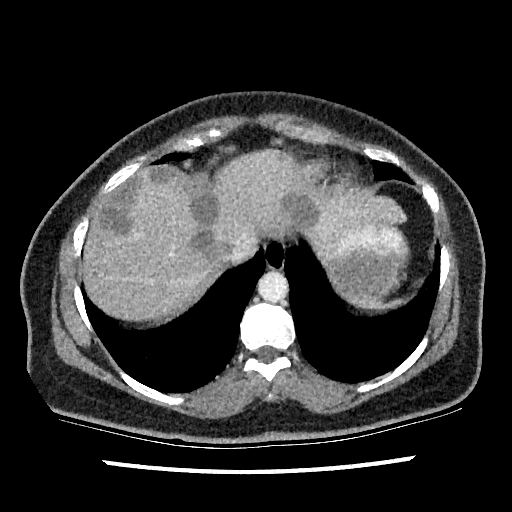
Computed tomography | 512x512
liver_lesion:
  - (282,194,318,229)
  - (183,175,230,257)
  - (98,180,138,233)
  - (151,167,174,184)
liver:
  - (83,166,229,321)
  - (207,152,404,247)